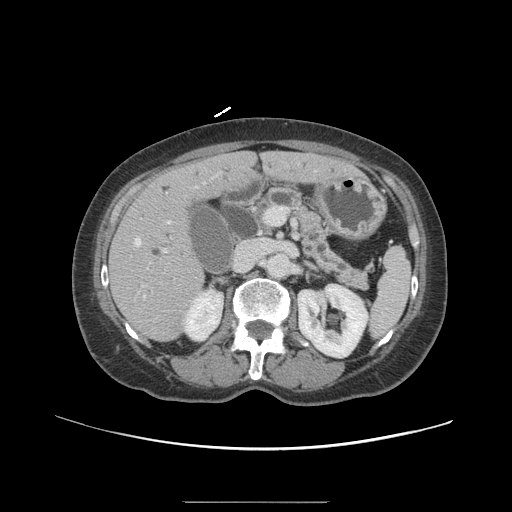
CT slice, Image size 512x512
Pancreas = l=257, t=189, r=367, b=287.